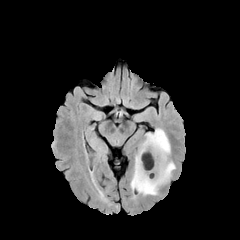
FLAIR MR image.
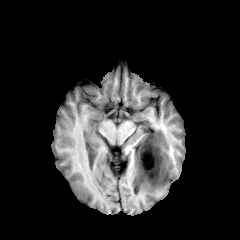
T1-weighted magnetic resonance.
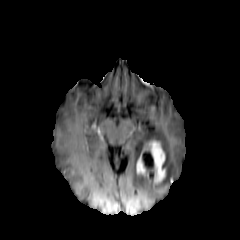
Post-contrast T1-weighted MR of the same slice.
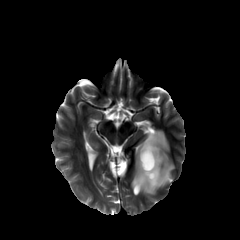
T2-weighted magnetic resonance of the same slice.
240x240
{
  "non-enhancing_tumor_core": [
    "<bbox>144, 163, 154, 176</bbox>",
    "<bbox>141, 144, 153, 160</bbox>"
  ],
  "enhancing_tumor": [
    "<bbox>136, 154, 145, 175</bbox>",
    "<bbox>149, 141, 165, 184</bbox>"
  ],
  "edema": [
    "<bbox>131, 129, 175, 194</bbox>"
  ]
}